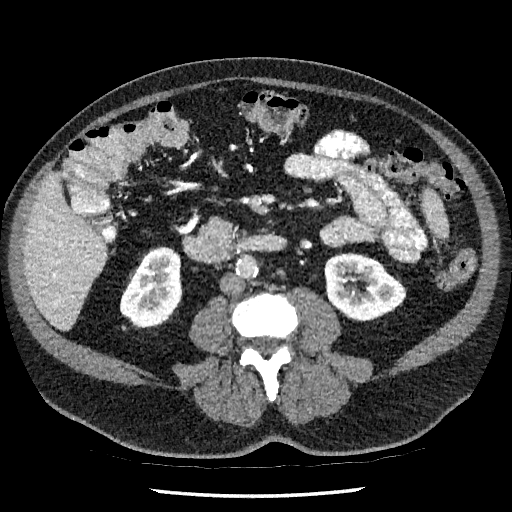 512x512 | CT
The liver is at x1=24, y1=173, x2=105, y2=330. 2 kidney regions appear at x1=325, y1=254, x2=404, y2=319; x1=120, y1=250, x2=181, y2=326.